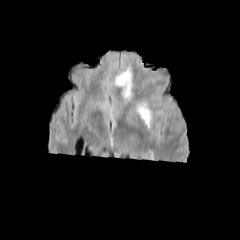
FLAIR MRI.
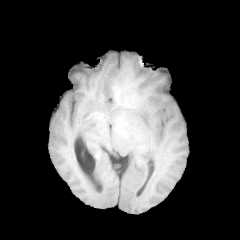
Same slice, T1-weighted MR image.
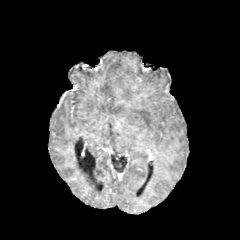
Post-contrast T1-weighted magnetic resonance.
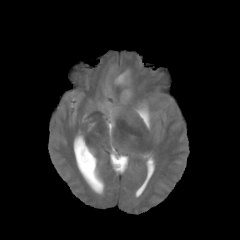
T2-weighted MR.
Edema: l=136, t=101, r=149, b=125; l=116, t=71, r=131, b=84.